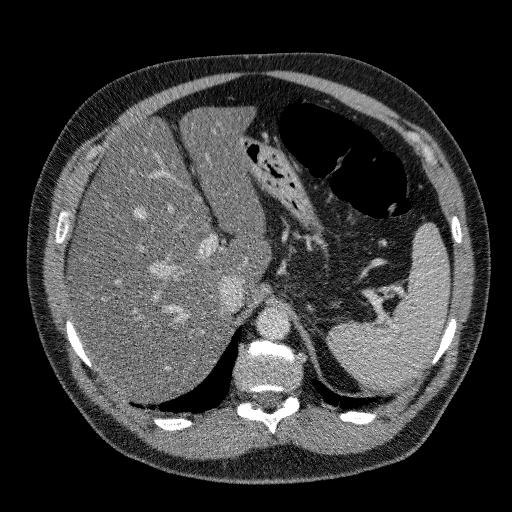

CT scan slice
liver: left=68, top=106, right=270, bottom=400